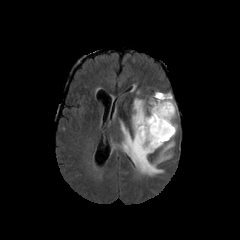
FLAIR magnetic resonance.
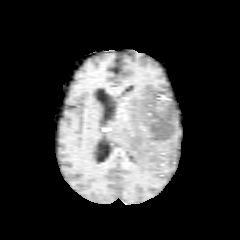
Same slice, T1-weighted magnetic resonance.
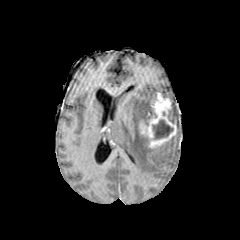
Same slice, post-contrast T1-weighted MR.
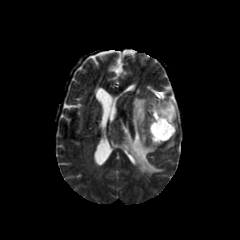
Same slice, T2-weighted MR image.
Brain
edema:
  - (x1=120, y1=98, x2=163, y2=175)
  - (x1=156, y1=141, x2=174, y2=163)
non-enhancing_tumor_core:
  - (x1=153, y1=120, x2=173, y2=139)
enhancing_tumor:
  - (x1=139, y1=92, x2=176, y2=148)